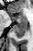

Hippocampus, MRI

The anterior hippocampus appears at 10 14 26 23. The posterior hippocampus appears at 12 24 26 38.